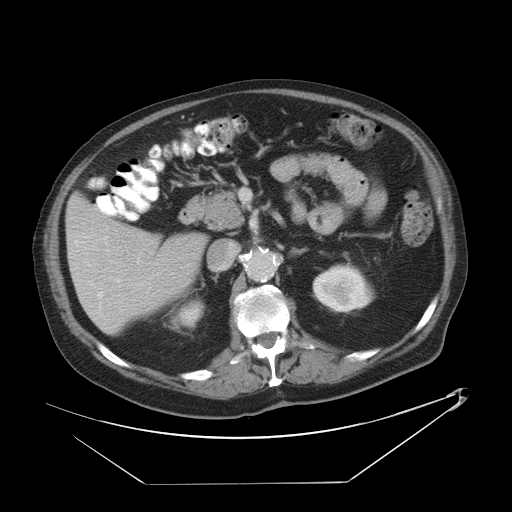
Abdomen | CT slice | 512x512

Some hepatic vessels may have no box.
hepatic vessel: (69, 253, 71, 257), (104, 236, 107, 244), (70, 261, 73, 264), (70, 201, 72, 206), (107, 249, 108, 251), (74, 240, 78, 245), (83, 219, 84, 224)